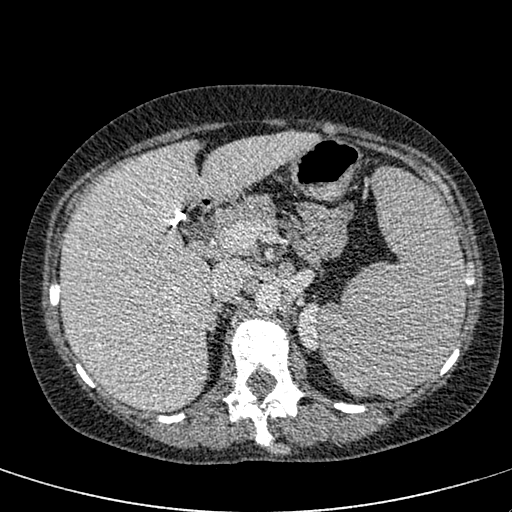 512x512, Computed tomography

Liver at x1=60 y1=133 x2=319 y2=411.
Kidney at x1=298 y1=304 x2=320 y2=349.